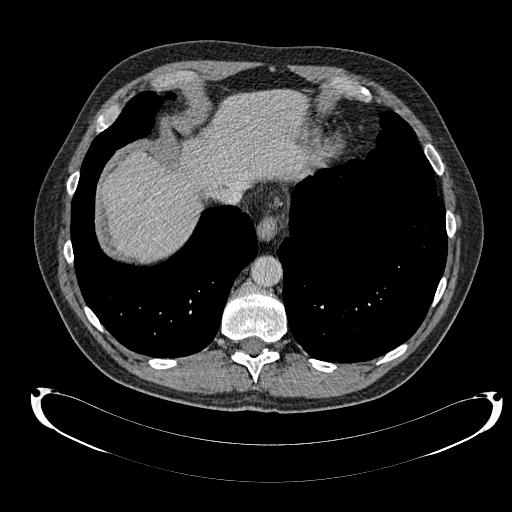 Liver. Computed tomography. - liver: (x1=102, y1=91, x2=305, y2=261)